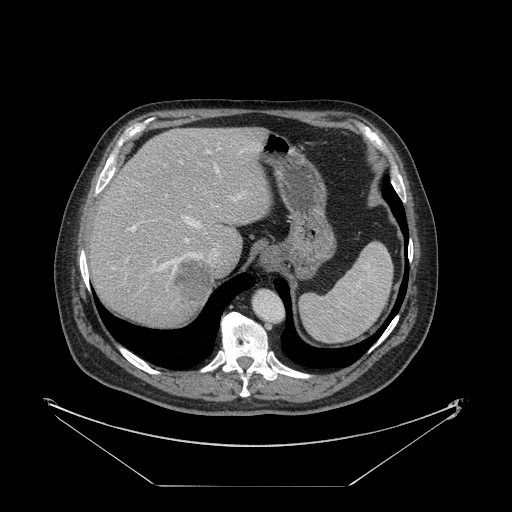

CT scan slice | 512x512 px
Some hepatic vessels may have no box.
9 hepatic vessel regions are located at <box>231,196,239,200</box>, <box>128,225,135,231</box>, <box>164,164,165,165</box>, <box>185,238,187,240</box>, <box>214,165,218,170</box>, <box>153,260,154,264</box>, <box>126,258,127,260</box>, <box>206,151,211,153</box>, <box>217,147,219,148</box>. The liver tumor appears at <box>174,259,212,302</box>.